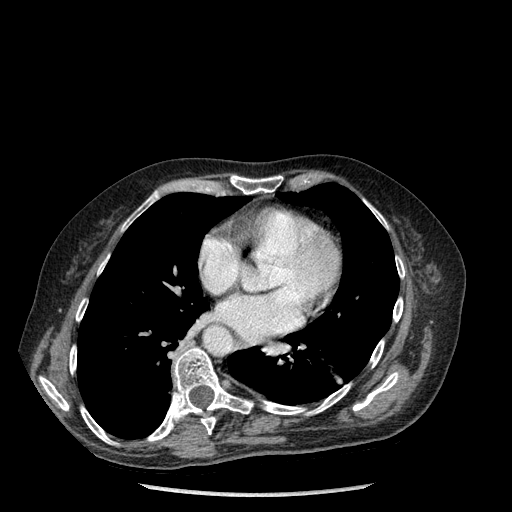

CT scan slice
<segmentation>
  <lung>77 192 248 439, 228 183 399 404</lung>
  <bone>76 298 87 321, 395 256 404 278, 263 383 351 415, 69 345 76 374, 121 191 158 231, 97 255 109 274, 353 372 399 411, 370 340 384 367, 39 376 68 410, 393 297 403 322, 363 199 388 228, 147 346 253 441, 230 175 282 194, 80 406 116 444</bone>
</segmentation>